Field of view 439 mm wide, 0.80 mm slice spacing. CT scan slice. 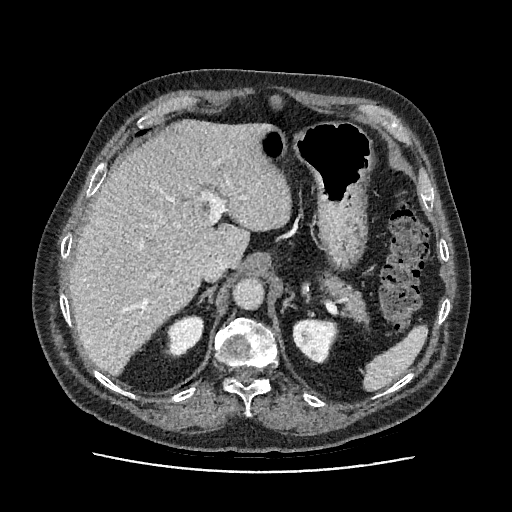

liver: (left=70, top=120, right=290, bottom=375) | kidney: (left=170, top=317, right=202, bottom=354), (left=294, top=320, right=334, bottom=361)